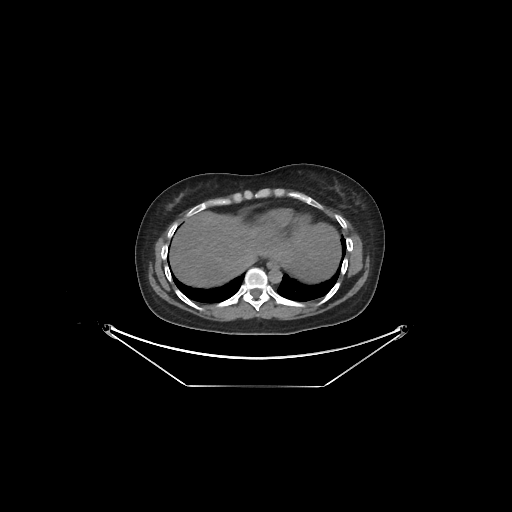 Image size 512x512. CT slice. liver: x1=170, y1=212, x2=340, y2=286